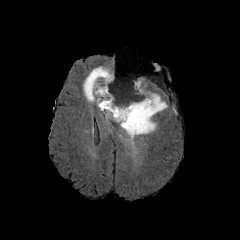
FLAIR MRI.
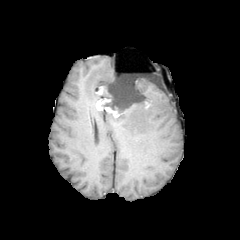
T1-weighted magnetic resonance.
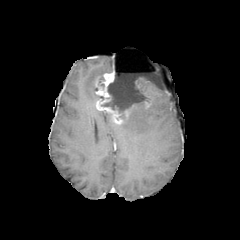
Same slice, post-contrast T1-weighted MR image.
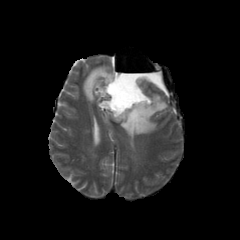
T2-weighted MR image.
Head
Enhancing tumor: rect(96, 71, 122, 123).
Non-enhancing tumor core: rect(94, 76, 103, 85); rect(103, 82, 150, 121).
Edema: rect(120, 78, 167, 139); rect(83, 66, 111, 102).